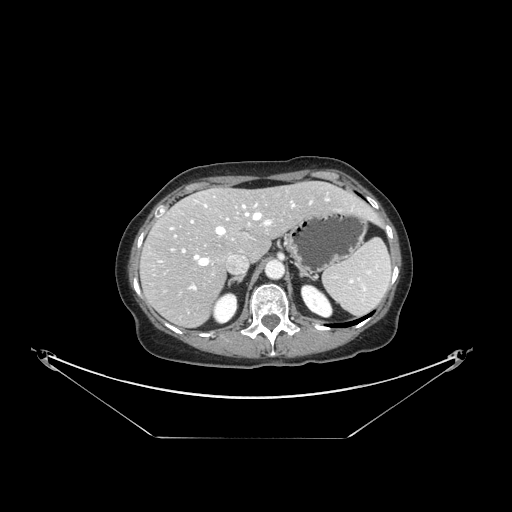
CT image. Liver. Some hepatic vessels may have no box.
Hepatic vessel — (254,213,260,219), (217,227,224,233), (191,286,194,288), (265,221,269,224).